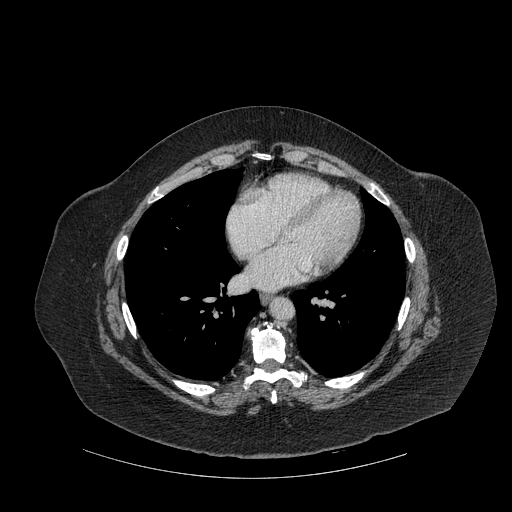

Computed tomography

- bone: region(122, 303, 135, 337); region(117, 236, 127, 259); region(251, 325, 285, 362); region(405, 238, 415, 261); region(271, 390, 276, 402); region(244, 368, 306, 388); region(398, 298, 409, 329); region(325, 372, 363, 388); region(153, 187, 162, 199); region(256, 153, 270, 159); region(174, 380, 214, 395)
- lung: region(292, 190, 405, 376); region(125, 168, 259, 380)